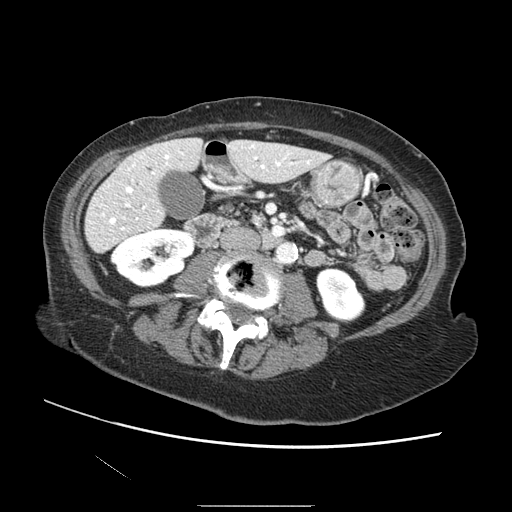

CT image

Pancreas: bounding box [x1=222, y1=203, x2=243, y2=214].